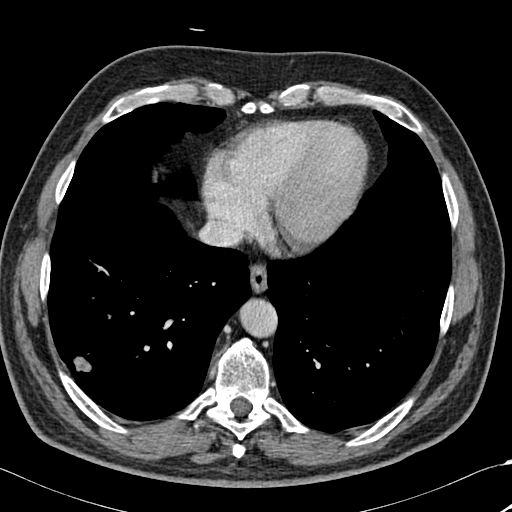 512x512; Chest; CT

Bone: 233 444 244 457, 60 373 125 432, 361 95 421 131, 281 87 293 97, 440 289 453 330, 103 86 183 121, 179 338 306 439, 56 162 73 202, 348 400 412 445, 243 103 271 112, 40 255 50 297, 443 176 458 225.
Lung: 47 102 251 420, 266 110 451 433.